Brain, Slice index 123
FLAIR magnetic resonance.
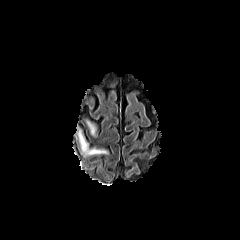
T1-weighted MRI.
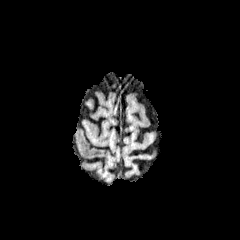
Post-contrast T1-weighted magnetic resonance.
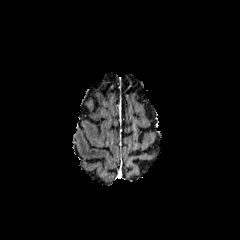
T2-weighted magnetic resonance.
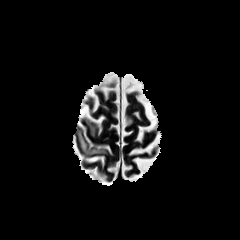
Edema: (left=78, top=129, right=106, bottom=153), (left=87, top=119, right=96, bottom=134).